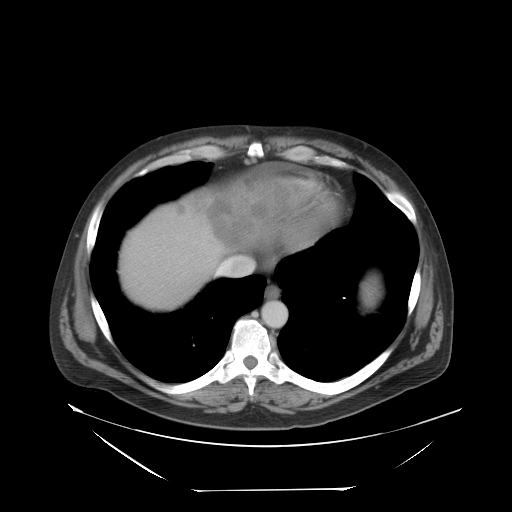 CT slice

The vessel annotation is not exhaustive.
{"hepatic_vessel": ["(222,247,224,252)", "(215,256,254,275)"], "liver_tumor": ["(207,182,294,247)", "(175,204,187,217)"]}